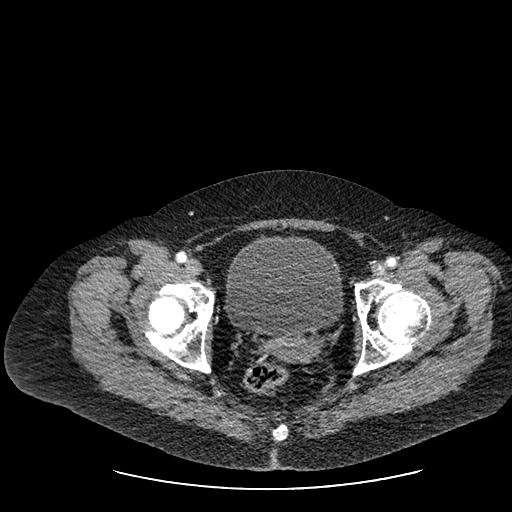 512x512 | CT

Urinary bladder = left=225, top=235, right=342, bottom=337.